Field of view 400 mm wide, 5.00 mm slice spacing | CT | 512x512

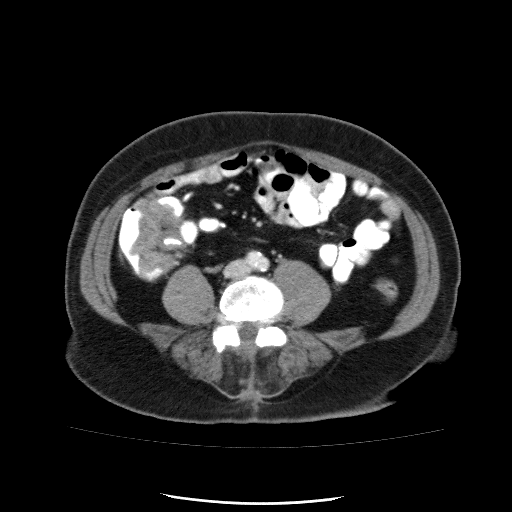 {
  "colon_tumor": [
    "129, 199, 185, 273"
  ]
}